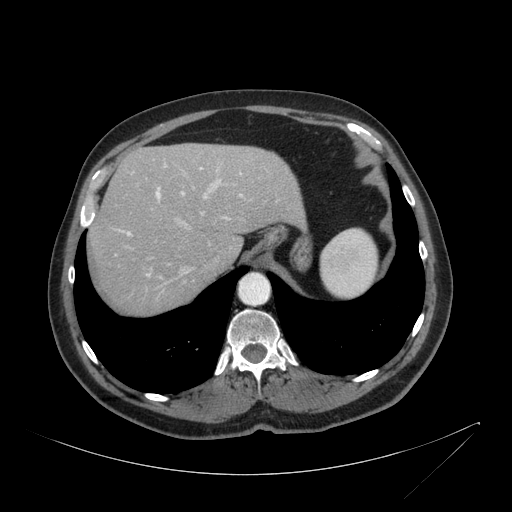
CT. Liver. Annotated regions:
- liver: {"x1": 89, "y1": 144, "x2": 306, "y2": 314}